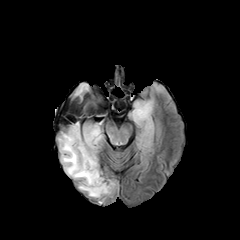
FLAIR MR.
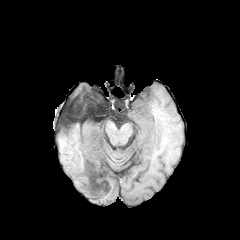
T1-weighted MRI of the same slice.
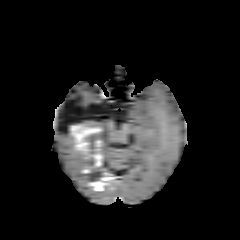
Same slice, post-contrast T1-weighted MR.
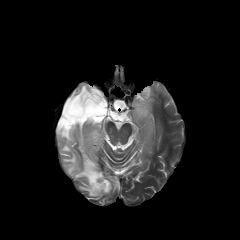
Same slice, T2-weighted MRI.
240x240
Edema — <box>69,110,81,119</box>, <box>132,100,151,123</box>, <box>57,130,113,199</box>, <box>76,101,85,107</box>, <box>72,84,97,100</box>.
Non-enhancing tumor core — <box>99,170,117,191</box>, <box>84,133,101,167</box>, <box>72,96,97,119</box>, <box>80,124,92,133</box>, <box>60,118,79,133</box>.
Enhancing tumor — <box>88,174,109,190</box>, <box>71,124,99,153</box>.